Image size 240x240.
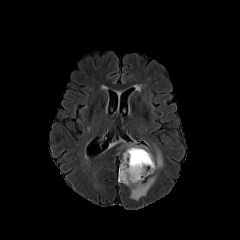
FLAIR MR.
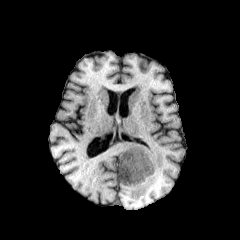
T1-weighted MR of the same slice.
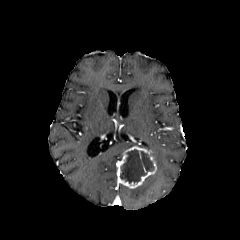
Post-contrast T1-weighted MR.
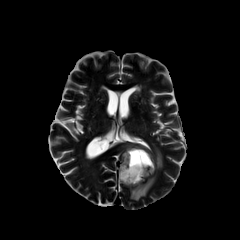
T2-weighted MR image.
Findings:
• enhancing tumor: 117,146,157,188
• non-enhancing tumor core: 120,150,154,183
• edema: 126,142,144,148; 155,149,162,169; 130,175,156,200